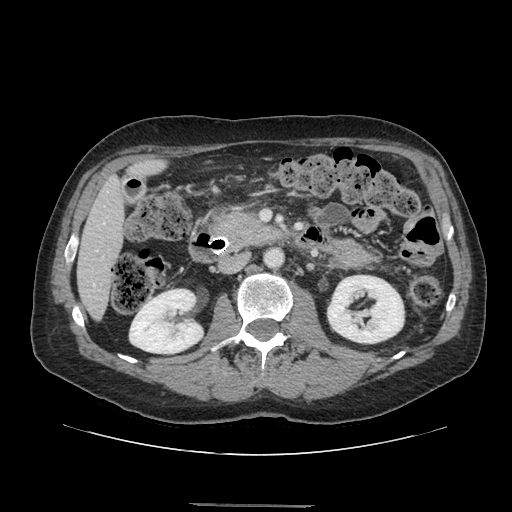
512x512 px; CT slice

The pancreas is at (212, 213, 280, 252).